Image width 324 mm | Computed tomography | Image size 512x512 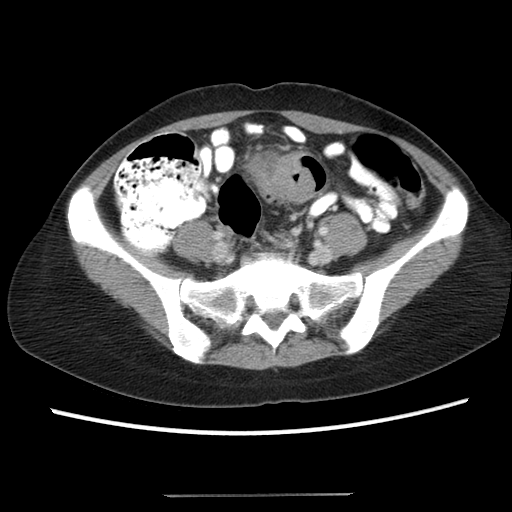 * colon tumor: 249, 151, 314, 201